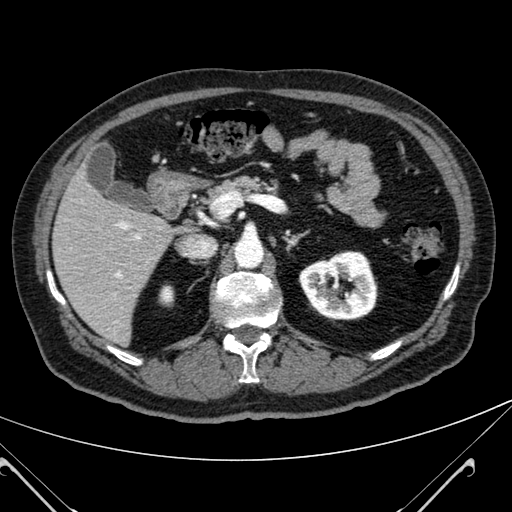

CT. Annotated regions:
* liver: <bbox>49, 179, 177, 347</bbox>
* kidney: <bbox>162, 287, 171, 301</bbox>, <bbox>300, 252, 375, 318</bbox>